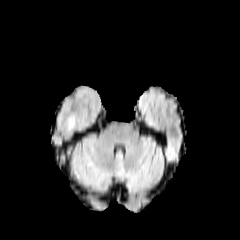
FLAIR MR.
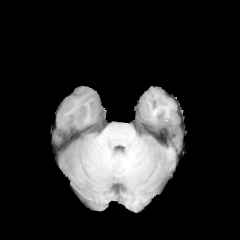
T1-weighted MRI of the same slice.
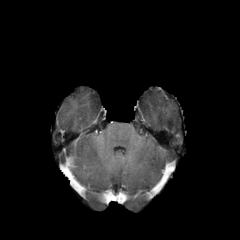
Same slice, post-contrast T1-weighted magnetic resonance.
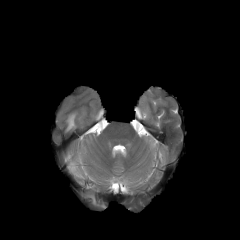
T2-weighted MRI.
Head
edema:
  - rect(67, 114, 75, 129)